Image size 240x240 | Image width 240 mm
FLAIR MR.
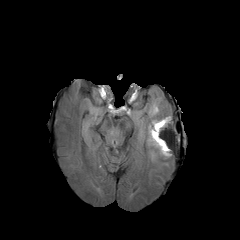
T1-weighted MR image.
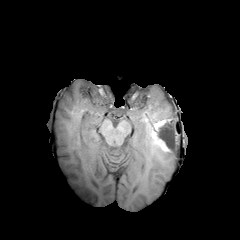
Post-contrast T1-weighted MRI.
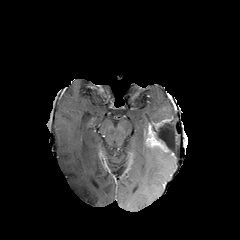
T2-weighted MR.
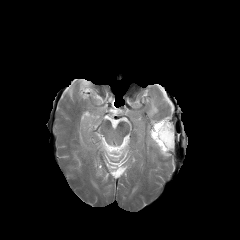
Edema: {"x1": 108, "y1": 132, "x2": 115, "y2": 146}, {"x1": 147, "y1": 100, "x2": 171, "y2": 123}, {"x1": 149, "y1": 146, "x2": 172, "y2": 161}, {"x1": 139, "y1": 128, "x2": 147, "y2": 138}.
Enhancing tumor: {"x1": 148, "y1": 124, "x2": 167, "y2": 151}.
Non-enhancing tumor core: {"x1": 152, "y1": 121, "x2": 174, "y2": 148}.